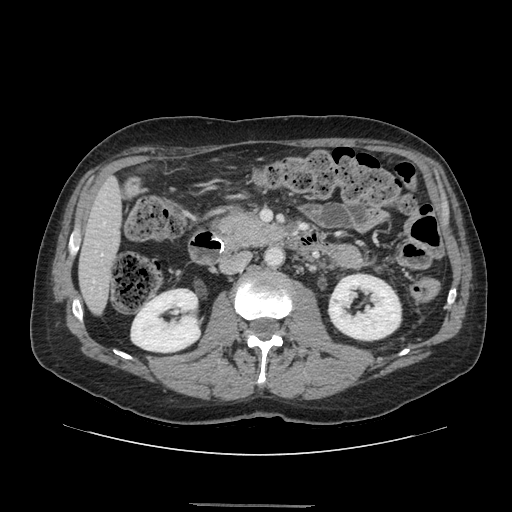

CT image

pancreas:
  - (left=218, top=213, right=280, bottom=249)